CT image, Slice 238/424, 512x512 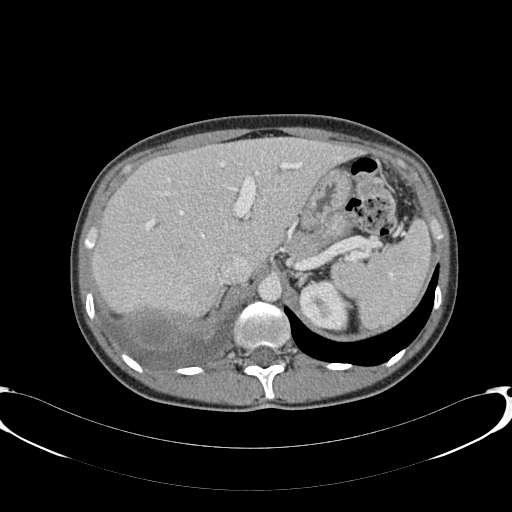 kidney:
  - rect(300, 283, 346, 328)
liver:
  - rect(92, 138, 366, 323)